Head; Image size 240x240; Slice 101/155
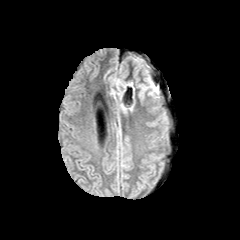
FLAIR MR image.
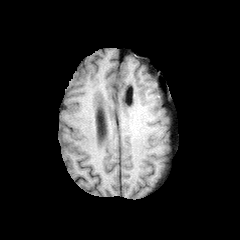
T1-weighted MRI of the same slice.
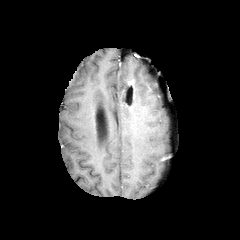
Post-contrast T1-weighted MRI.
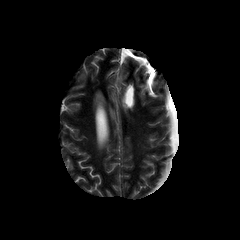
Same slice, T2-weighted MR.
Annotated regions:
* edema: 136 62 149 83, 138 84 154 99, 114 75 120 87